Computed tomography
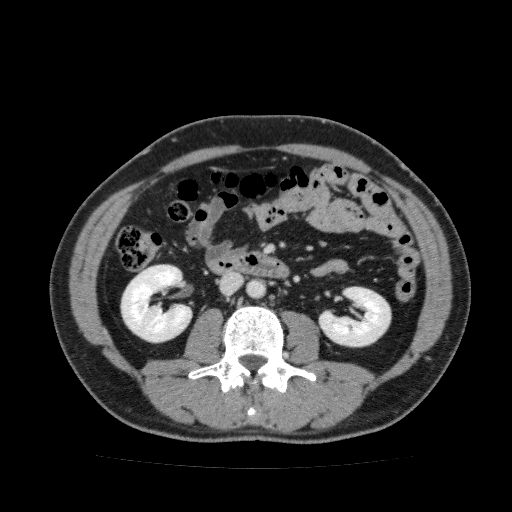 2 kidney regions are bounded by [x1=121, y1=265, x2=191, y2=341], [x1=319, y1=287, x2=390, y2=346].